FLAIR MRI.
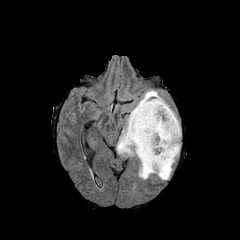
T1-weighted MRI.
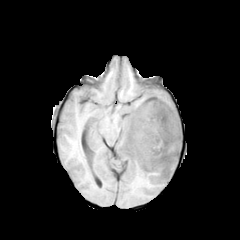
Post-contrast T1-weighted MR.
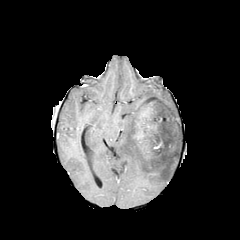
T2-weighted MR.
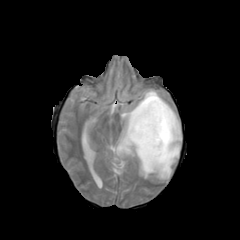
Head
{
  "non-enhancing_tumor_core": [
    "<bbox>132, 94, 178, 158</bbox>"
  ],
  "edema": [
    "<bbox>116, 89, 181, 179</bbox>"
  ],
  "enhancing_tumor": [
    "<bbox>134, 106, 155, 142</bbox>"
  ]
}